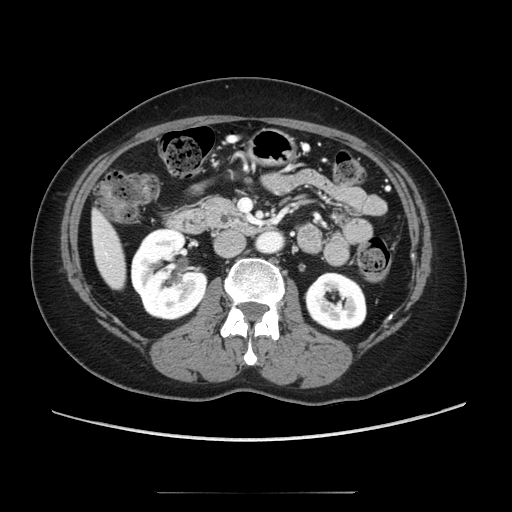 CT scan slice
The pancreas is located at 201,199,245,228.